Image size 512x512 | CT

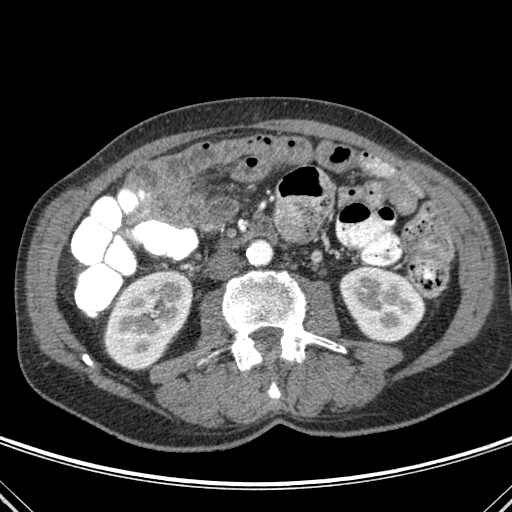 Bone = [x1=222, y1=271, x2=345, y2=370], [x1=83, y1=354, x2=92, y2=366], [x1=268, y1=379, x2=280, y2=399].
Kidney = [x1=341, y1=267, x2=423, y2=340], [x1=106, y1=274, x2=191, y2=368].